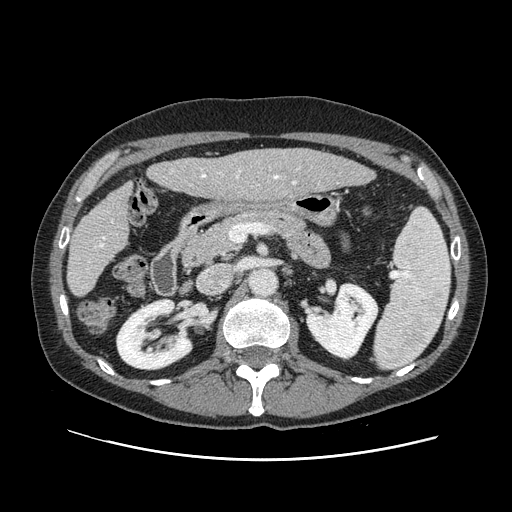 CT slice
Annotated regions:
• pancreas: (left=183, top=210, right=305, bottom=268)